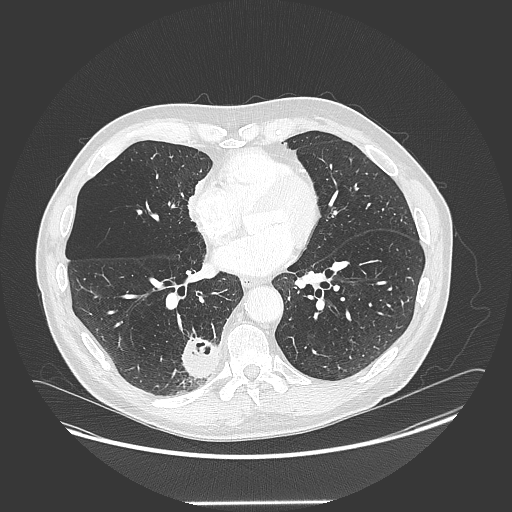

512x512 px; Thorax; Computed tomography

Segmented structures:
- lung tumor: box(182, 337, 219, 378)